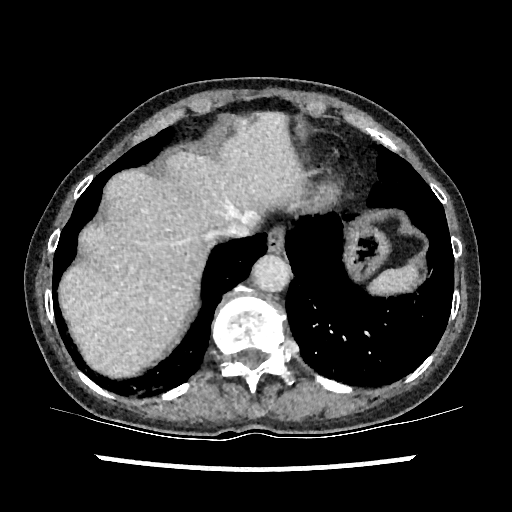
CT; Liver
<segmentation>
  <liver>[60, 112, 305, 376]</liver>
</segmentation>